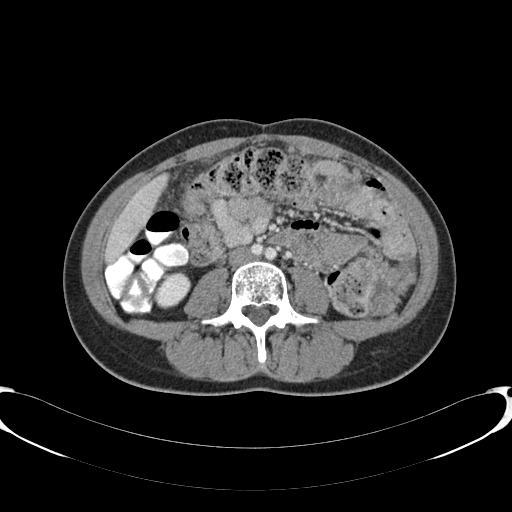 Image size 512x512. CT scan slice.
liver: <box>106,175,166,263</box> | kidney: <box>157,275,188,304</box>